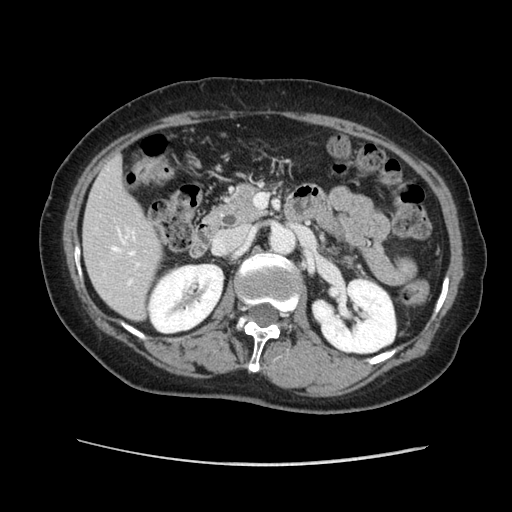
CT image. The pancreas is at region(209, 183, 265, 229).